CT scan slice | 512x512 px

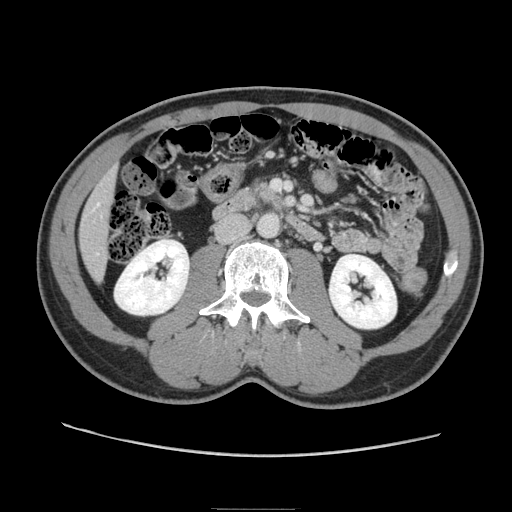
{
  "pancreas": [
    "box(251, 177, 280, 208)"
  ]
}